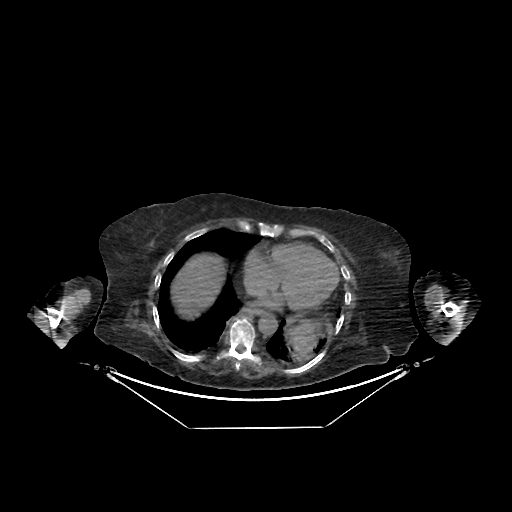
CT slice; 512x512
Liver: bounding box l=170, t=252, r=226, b=319.